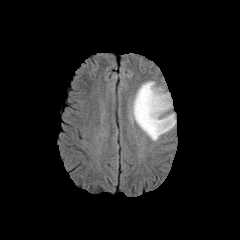
FLAIR magnetic resonance.
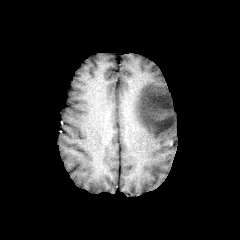
T1-weighted MRI of the same slice.
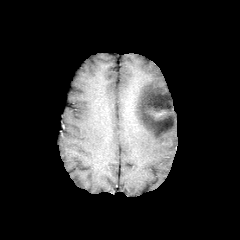
Post-contrast T1-weighted MRI of the same slice.
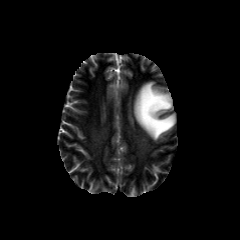
T2-weighted magnetic resonance.
240x240 px | Head
edema:
  - [132,80,175,142]